512x512; Slice 468/771; Computed tomography
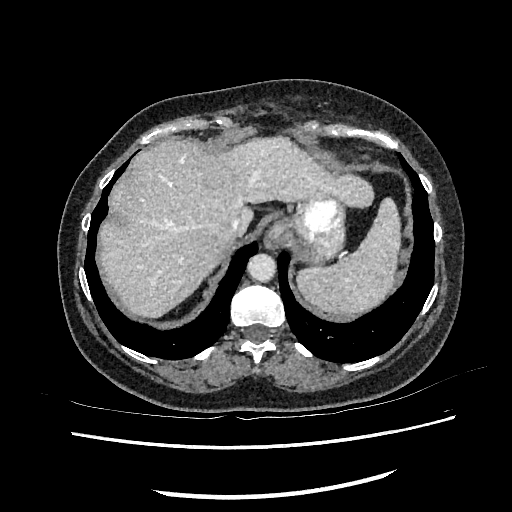 * liver: [100, 136, 372, 315]